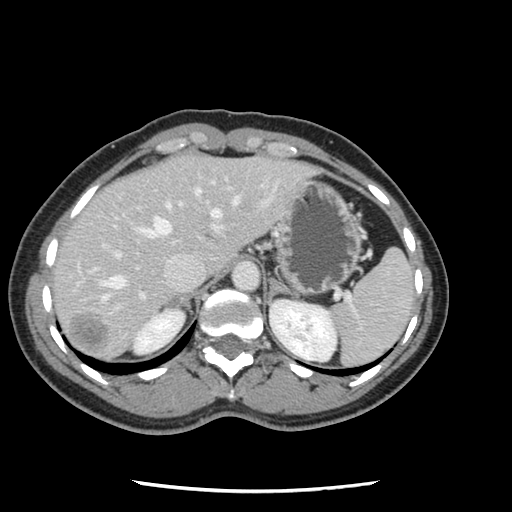

CT scan slice. 512x512 px. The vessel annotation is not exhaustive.
Liver tumor: (x1=71, y1=314, x2=109, y2=350).
Hepatic vessel: (x1=101, y1=276, x2=124, y2=288), (x1=179, y1=202, x2=181, y2=204), (x1=166, y1=203, x2=169, y2=207), (x1=195, y1=187, x2=199, y2=193), (x1=211, y1=209, x2=220, y2=229), (x1=212, y1=181, x2=213, y2=182), (x1=140, y1=293, x2=143, y2=296), (x1=101, y1=295, x2=106, y2=300), (x1=81, y1=275, x2=84, y2=277), (x1=114, y1=251, x2=120, y2=257), (x1=140, y1=217, x2=170, y2=236), (x1=232, y1=197, x2=237, y2=203).